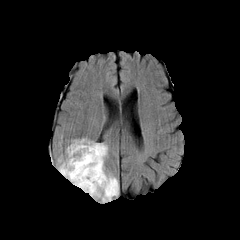
FLAIR MR.
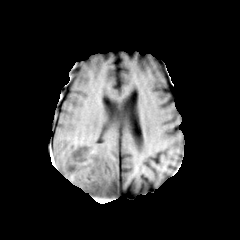
T1-weighted MR of the same slice.
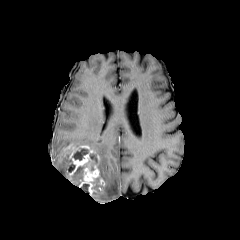
Same slice, post-contrast T1-weighted MR.
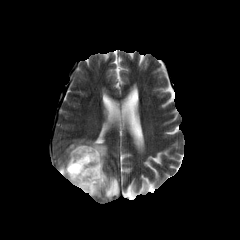
T2-weighted MR image.
Head.
3 non-enhancing tumor core regions are bounded by x1=67, y1=162, x2=74, y2=175; x1=72, y1=148, x2=88, y2=160; x1=89, y1=156, x2=99, y2=169. The enhancing tumor appears at x1=69, y1=146, x2=105, y2=195. 3 edema regions are bounded by x1=70, y1=139, x2=118, y2=200; x1=58, y1=147, x2=71, y2=177; x1=69, y1=172, x2=81, y2=186.